Slice index 50; CT
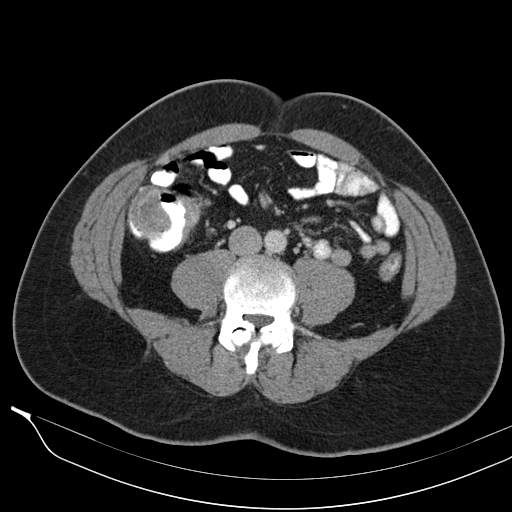

2 colon tumor regions appear at 178:195:200:236, 129:186:170:234.